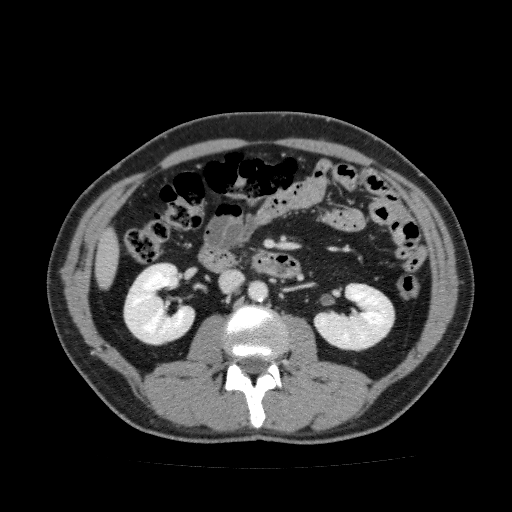

Liver | Computed tomography
liver:
  - {"x1": 94, "y1": 226, "x2": 119, "y2": 289}
kidney:
  - {"x1": 124, "y1": 264, "x2": 194, "y2": 344}
  - {"x1": 314, "y1": 284, "x2": 393, "y2": 349}